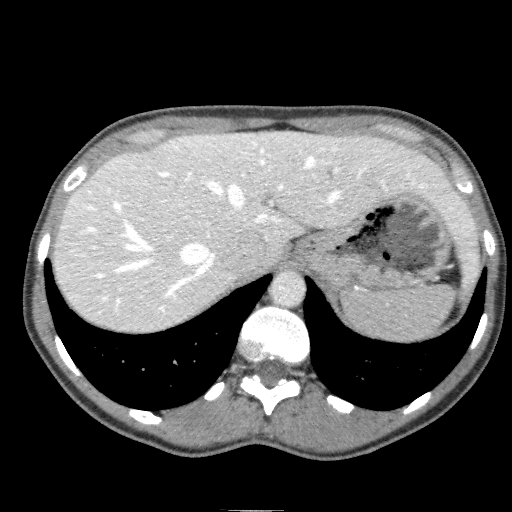

CT scan slice | Liver
Liver = {"x1": 53, "y1": 130, "x2": 479, "y2": 332}.